CT slice.
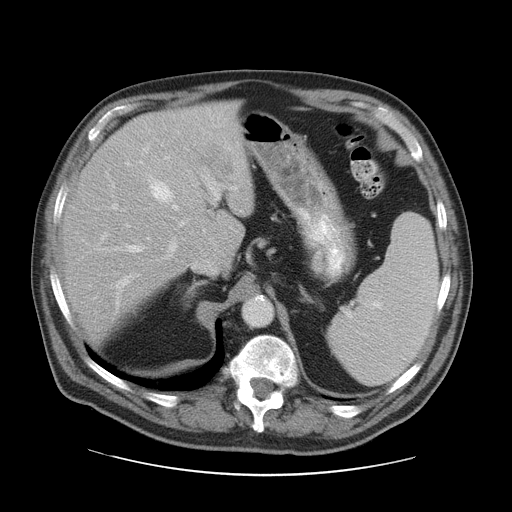
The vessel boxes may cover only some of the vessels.
Hepatic vessel: bounding box 117 299 117 302, 232 187 235 189, 101 235 105 239, 166 156 168 158, 169 242 174 251, 128 245 143 251, 205 176 218 197, 117 277 128 288, 173 205 177 208, 170 255 171 256, 151 183 170 199, 112 204 116 208, 126 225 128 226, 202 175 204 176.
Liver tumor: bounding box 191 144 235 185.